Field of view 240x240 mm, Slice 102 of 155
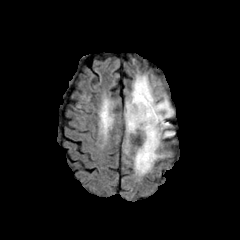
FLAIR MRI.
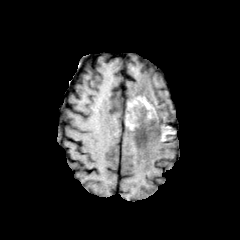
T1-weighted MR image.
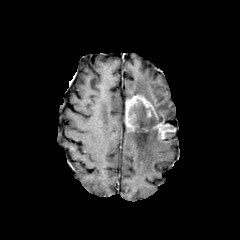
Post-contrast T1-weighted MR.
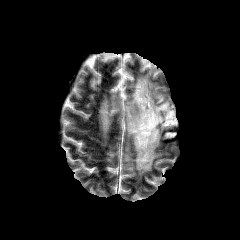
T2-weighted magnetic resonance.
The non-enhancing tumor core is located at bbox=[130, 101, 173, 142]. 2 enhancing tumor regions appear at bbox=[125, 95, 150, 131]; bbox=[153, 122, 169, 133]. 4 edema regions appear at bbox=[135, 106, 155, 125]; bbox=[132, 130, 165, 177]; bbox=[100, 100, 111, 131]; bbox=[127, 73, 174, 123].